CT image. 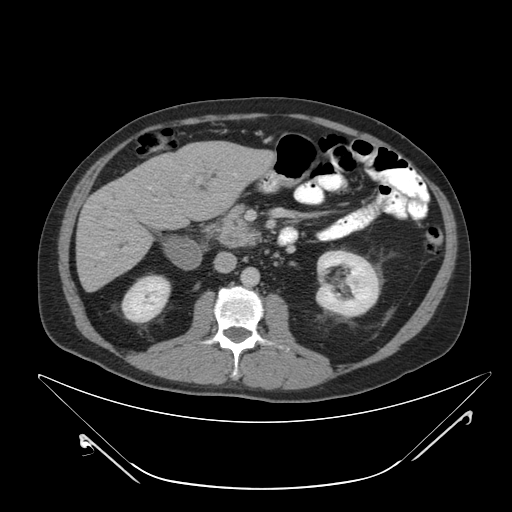

The pancreatic tumor appears at 223:232:248:247. The pancreas is at 220:204:260:248.